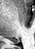

Image size 35x49; MR image; Medial temporal lobe
• posterior hippocampus: 8 38 20 43